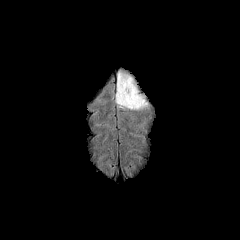
FLAIR MR.
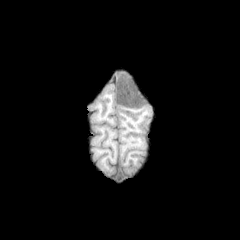
Same slice, T1-weighted MR.
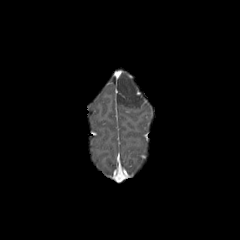
Post-contrast T1-weighted MR image of the same slice.
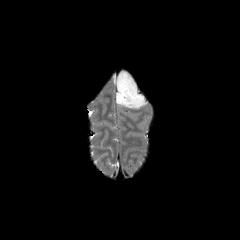
T2-weighted MRI.
Image size 240x240
Edema = left=117, top=76, right=146, bottom=109.
Non-enhancing tumor core = left=124, top=81, right=135, bottom=95.